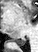
MRI slice; Image size 38x52; Hippocampus
The posterior hippocampus is bounded by (13,39,25,45).